Thorax. CT image. Slice 414/565. Field of view 335x335 mm.

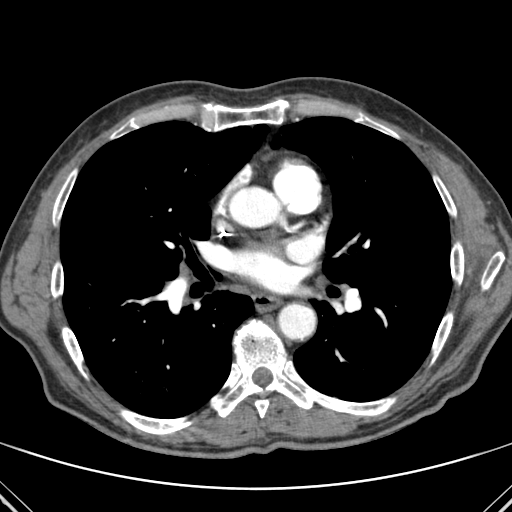 3 lung regions are bounded by (60, 121, 268, 418), (326, 286, 340, 297), (271, 117, 451, 401). 14 bone regions appear at (203, 100, 289, 130), (353, 113, 398, 137), (51, 262, 63, 297), (481, 251, 504, 290), (111, 118, 140, 138), (450, 242, 463, 284), (433, 176, 456, 216), (431, 313, 452, 362), (52, 169, 76, 225), (255, 398, 269, 417), (156, 279, 186, 313), (62, 327, 86, 377), (120, 410, 192, 434), (211, 319, 395, 417).